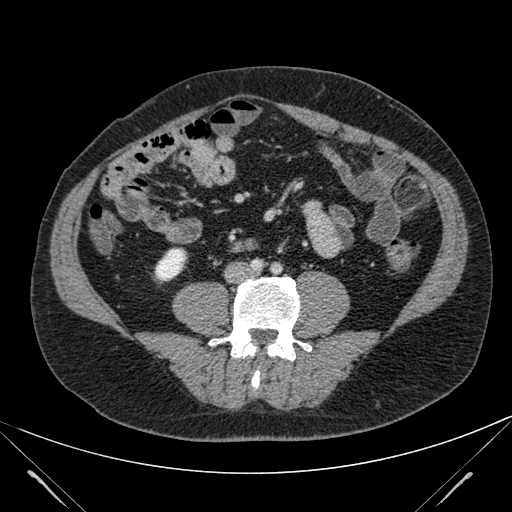 Computed tomography

Kidney = {"x1": 155, "y1": 249, "x2": 185, "y2": 280}.